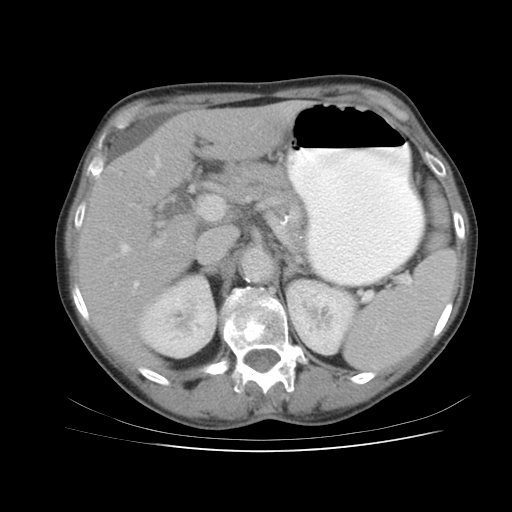

CT slice, Image size 512x512

spleen:
  - (x1=347, y1=251, x2=457, y2=369)